Field of view 240 mm wide, 1.00 mm slice spacing, Brain
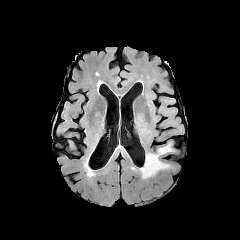
FLAIR MR.
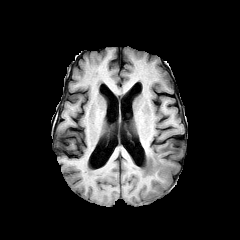
T1-weighted MRI of the same slice.
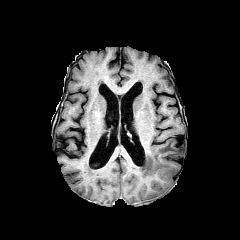
Post-contrast T1-weighted MR of the same slice.
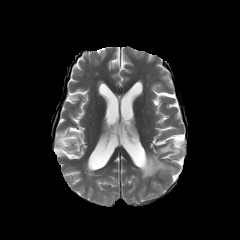
T2-weighted MRI of the same slice.
The edema is located at (left=138, top=141, right=177, bottom=178).